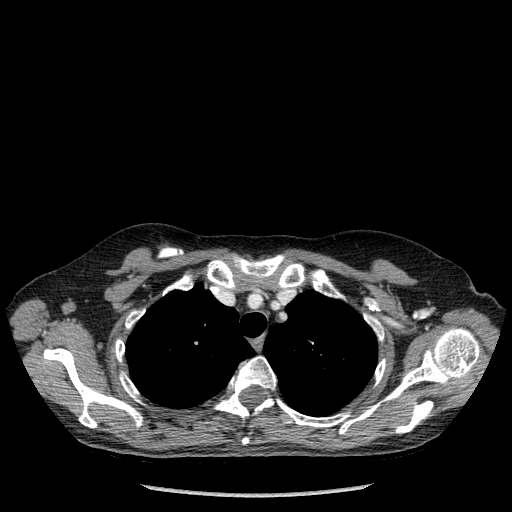

512x512 px | Computed tomography

lung:
  - rect(264, 290, 377, 416)
  - rect(126, 284, 266, 408)
bone:
  - rect(214, 328, 479, 434)
  - rect(119, 372, 141, 403)
  - rect(311, 270, 340, 297)
  - rect(114, 339, 124, 362)
  - rect(375, 359, 385, 385)
  - rect(163, 274, 192, 295)
  - rect(364, 314, 384, 340)
  - rect(43, 348, 142, 428)
  - rect(207, 255, 304, 293)
  - rect(125, 309, 144, 328)